Heart, MR image, Field of view 400 mm wide, 1.37 mm slice spacing

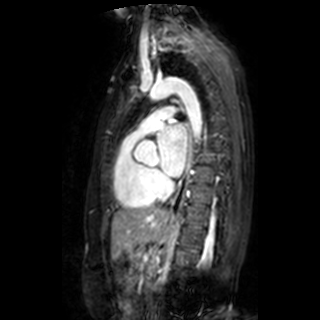 left_atrium:
  - x1=158, y1=125, x2=186, y2=176